512x512. CT image. Field of view 351 mm wide, 1.00 mm slice spacing. Chest.
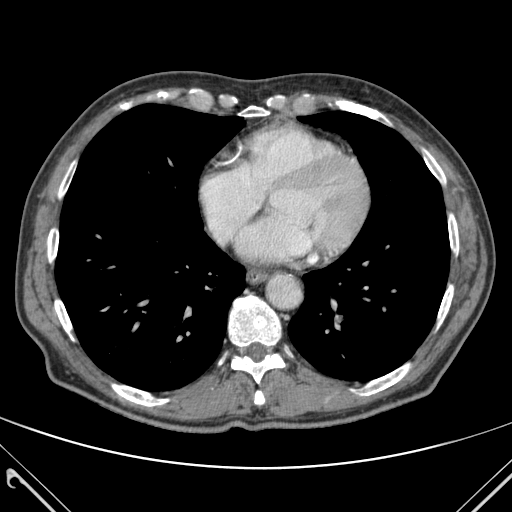

2 lung regions are bounded by (x1=288, y1=111, x2=449, y2=380), (x1=55, y1=104, x2=245, y2=390). 13 bone regions appear at (x1=58, y1=162, x2=74, y2=200), (x1=424, y1=150, x2=445, y2=182), (x1=354, y1=364, x2=409, y2=395), (x1=231, y1=354, x2=284, y2=382), (x1=254, y1=391, x2=264, y2=403), (x1=55, y1=296, x2=73, y2=340), (x1=112, y1=384, x2=168, y2=406), (x1=238, y1=106, x2=269, y2=116), (x1=438, y1=285, x2=453, y2=326), (x1=448, y1=214, x2=458, y2=253), (x1=229, y1=296, x2=280, y2=346), (x1=330, y1=101, x2=388, y2=121), (x1=48, y1=221, x2=58, y2=263).